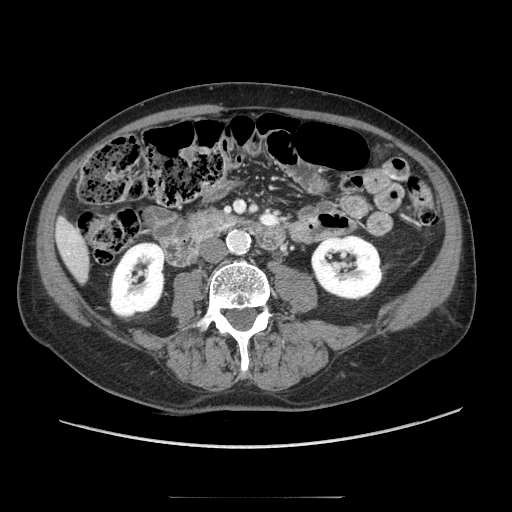

Computed tomography; Abdomen
pancreas: {"x1": 191, "y1": 207, "x2": 242, "y2": 237}